Brain, Field of view 240x240 mm, Slice index 70
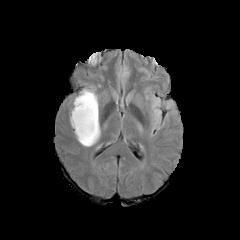
FLAIR MR image.
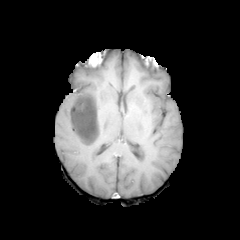
Same slice, T1-weighted MR image.
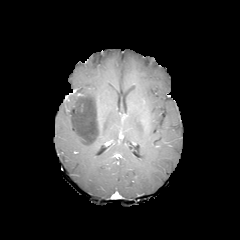
Post-contrast T1-weighted MR.
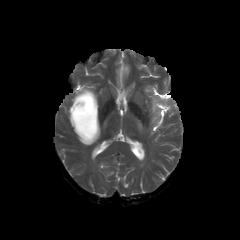
T2-weighted MR of the same slice.
* edema: (x1=80, y1=83, x2=98, y2=120), (x1=147, y1=92, x2=163, y2=127), (x1=68, y1=96, x2=100, y2=146)
* non-enhancing tumor core: (x1=70, y1=92, x2=97, y2=141)